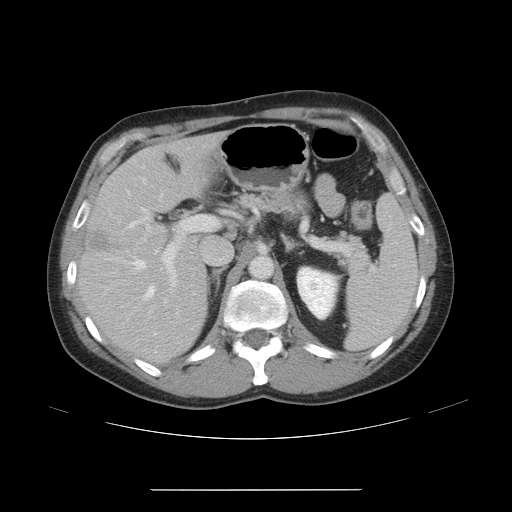 CT slice. Liver. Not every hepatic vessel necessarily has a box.
Liver tumor = l=91, t=233, r=111, b=251.
Hepatic vessel = l=153, t=333, r=155, b=334; l=129, t=220, r=139, b=227; l=143, t=286, r=154, b=299; l=134, t=260, r=145, b=269; l=144, t=238, r=145, b=240; l=144, t=215, r=150, b=220; l=161, t=253, r=177, b=291; l=141, t=208, r=147, b=212; l=146, t=225, r=149, b=228.